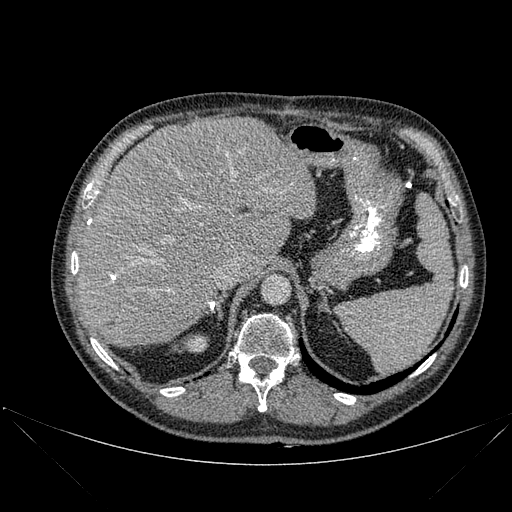 Liver; Computed tomography
The liver is located at (x1=77, y1=117, x2=316, y2=347). The kidney is bounded by (x1=188, y1=336, x2=205, y2=351). 2 lung regions are located at (x1=300, y1=340, x2=415, y2=394), (x1=448, y1=315, x2=455, y2=331). 8 bone regions appear at (x1=71, y1=252, x2=78, y2=274), (x1=334, y1=393, x2=355, y2=404), (x1=84, y1=183, x2=98, y2=198), (x1=413, y1=354, x2=435, y2=375), (x1=91, y1=338, x2=116, y2=367), (x1=460, y1=270, x2=468, y2=287), (x1=160, y1=387, x2=184, y2=396), (x1=230, y1=314, x2=298, y2=411).